Slice 468/856. Computed tomography. Liver.

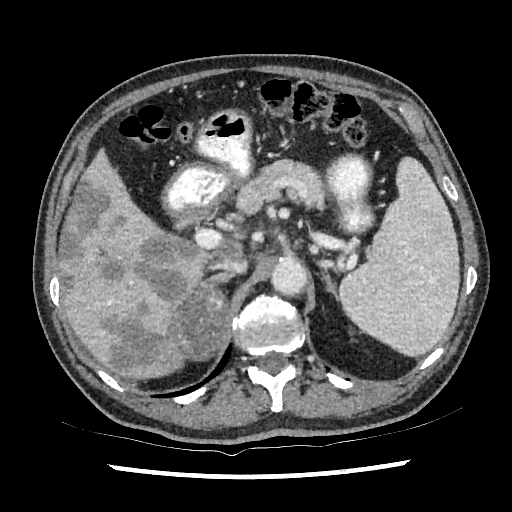
focal_liver_lesion:
  - rect(106, 214, 126, 238)
  - rect(60, 180, 110, 258)
  - rect(99, 297, 181, 374)
  - rect(94, 245, 125, 281)
  - rect(134, 233, 199, 301)
  - rect(60, 274, 75, 303)
liver:
  - rect(176, 354, 185, 368)
  - rect(60, 212, 68, 255)
  - rect(60, 150, 177, 376)
  - rect(162, 237, 243, 292)